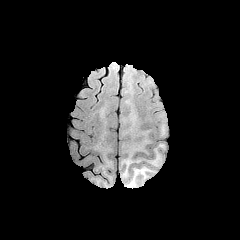
FLAIR magnetic resonance.
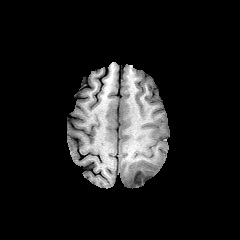
T1-weighted MR.
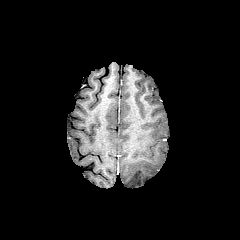
Post-contrast T1-weighted MR image of the same slice.
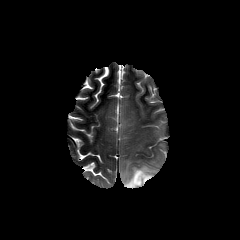
T2-weighted magnetic resonance.
Head. 240x240.
edema: [x1=121, y1=160, x2=154, y2=187] | non-enhancing tumor core: [x1=132, y1=171, x2=148, y2=183]